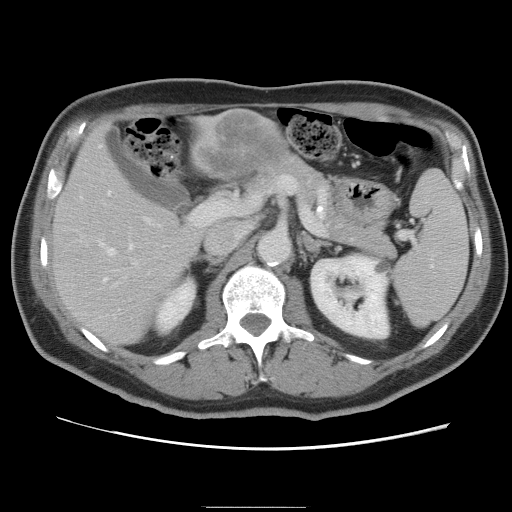 CT | Abdomen

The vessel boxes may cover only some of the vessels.
liver_tumor:
  - 197 114 281 180
hepatic_vessel:
  - 190 200 233 225
  - 113 282 117 285
  - 144 217 160 225
  - 132 260 137 264
  - 103 277 106 280
  - 233 193 236 197
  - 107 190 110 193
  - 99 242 114 254
  - 129 243 132 248
  - 99 145 100 146